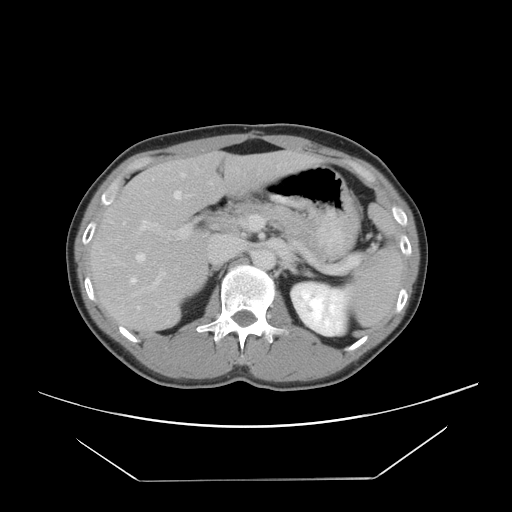
Image size 512x512 | Computed tomography | Abdomen
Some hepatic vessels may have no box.
12 hepatic vessel regions are located at [173,191,181,199], [132,270,164,296], [115,261,122,264], [277,165,278,168], [136,253,145,261], [166,321,168,322], [123,222,124,224], [168,227,189,239], [140,220,160,230], [180,173,184,176], [208,182,211,185], [130,277,135,283].